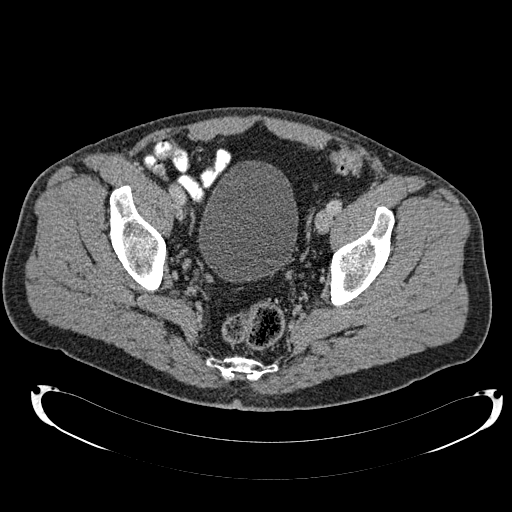
CT | Image size 512x512 | Lower abdomen
Urinary bladder: box=[198, 160, 298, 281].